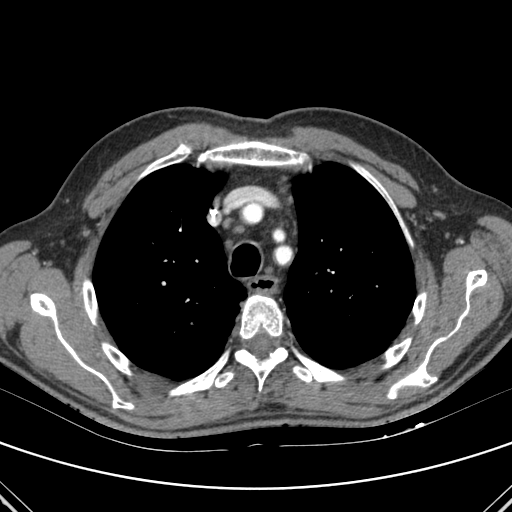
Thorax | Image size 512x512 | Computed tomography
Lung at [x1=93, y1=164, x2=246, y2=380], [x1=284, y1=162, x2=415, y2=368].
Bone at [x1=102, y1=342, x2=131, y2=374], [x1=140, y1=144, x2=190, y2=177], [x1=383, y1=338, x2=411, y2=367], [x1=239, y1=294, x2=282, y2=339], [x1=169, y1=352, x2=233, y2=395], [x1=235, y1=347, x2=287, y2=390], [x1=198, y1=141, x2=306, y2=165], [x1=413, y1=292, x2=426, y2=323], [x1=82, y1=279, x2=97, y2=324], [x1=293, y1=351, x2=344, y2=382], [x1=30, y1=293, x2=133, y2=409], [x1=354, y1=165, x2=411, y2=244], [x1=387, y1=269, x2=487, y2=398].